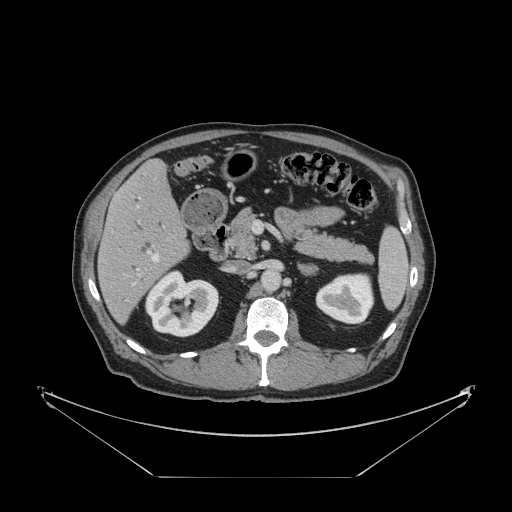

CT image
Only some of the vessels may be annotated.
<segmentation>
  <hepatic_vessel>148, 252, 158, 261; 252, 220, 261, 232; 136, 269, 139, 275</hepatic_vessel>
</segmentation>